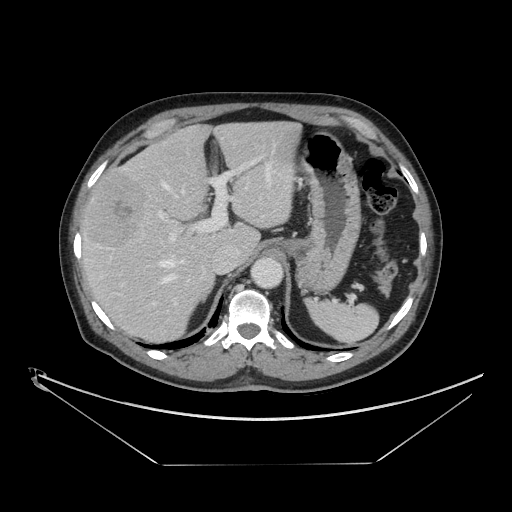

Image size 512x512, CT slice
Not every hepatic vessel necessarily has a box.
The liver tumor is bounded by [84, 170, 148, 248]. 11 hepatic vessel regions are located at [163, 274, 175, 281], [178, 261, 183, 263], [170, 233, 174, 241], [162, 183, 170, 189], [152, 302, 154, 304], [239, 166, 244, 169], [266, 164, 269, 181], [158, 211, 163, 217], [161, 260, 174, 267], [174, 195, 176, 197], [247, 157, 262, 165].